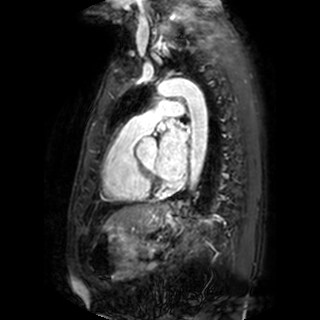

MRI
• left atrium: left=155, top=118, right=187, bottom=181